Image width 240 mm; Brain; Slice 69 of 155
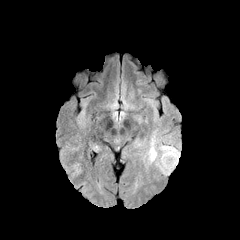
FLAIR magnetic resonance.
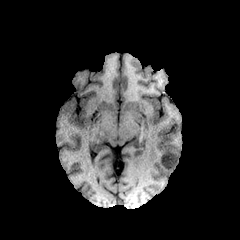
Same slice, T1-weighted MRI.
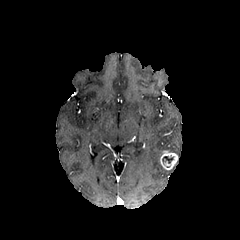
Post-contrast T1-weighted magnetic resonance.
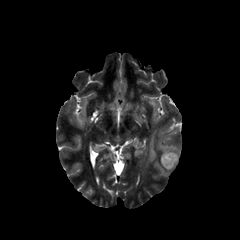
T2-weighted MR image.
The enhancing tumor lies within rect(159, 149, 178, 170). 3 edema regions are located at rect(161, 146, 179, 155); rect(159, 167, 170, 175); rect(148, 135, 156, 162). The non-enhancing tumor core is at rect(162, 155, 173, 163).